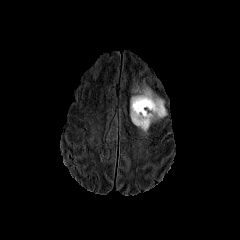
FLAIR MR image.
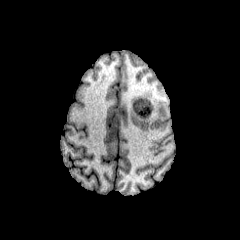
T1-weighted MR image.
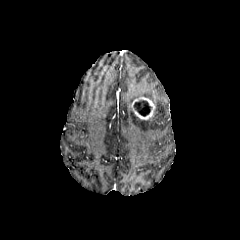
Post-contrast T1-weighted MRI.
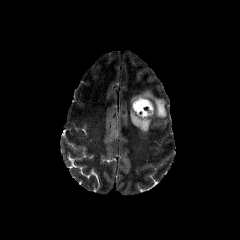
T2-weighted magnetic resonance of the same slice.
Head; 240x240
Edema at 130,84,166,132.
Enhancing tumor at 132,97,154,119.
Non-enhancing tumor core at 134,99,150,116.